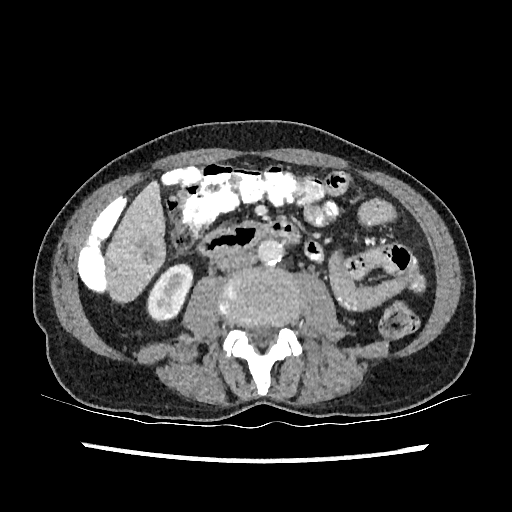

CT; Liver

Liver = <box>105,181,164,301</box>.
Liver lesion = <box>135,240,145,247</box>, <box>109,263,116,270</box>, <box>141,245,156,264</box>.
Kidney = <box>148,265,192,319</box>.